320x320 | Slice 4/20
T2-weighted MR.
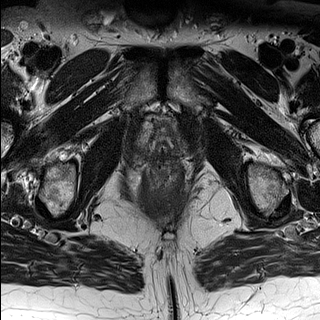
ADC MRI.
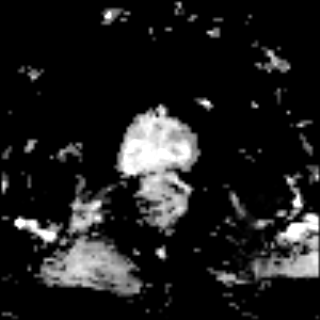
Prostate transition zone = <bbox>143, 118, 179, 151</bbox>.